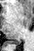 MR | 34x51 px | Hippocampus
{
  "posterior_hippocampus": [
    {"x1": 11, "y1": 41, "x2": 19, "y2": 44}
  ]
}